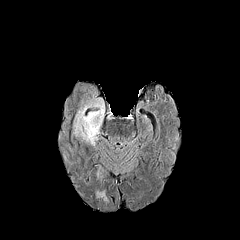
FLAIR magnetic resonance.
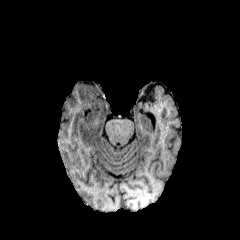
Same slice, T1-weighted MR image.
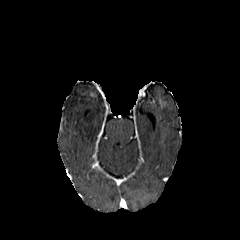
Same slice, post-contrast T1-weighted MR.
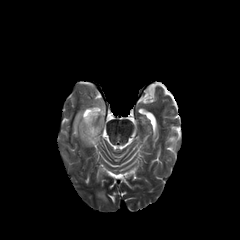
T2-weighted MR of the same slice.
The edema is bounded by box=[74, 100, 105, 145].